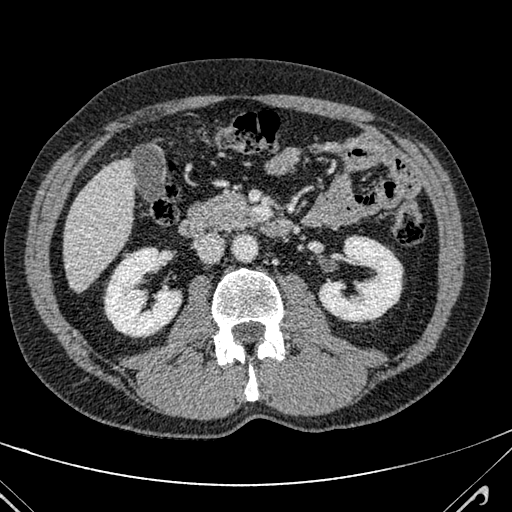
CT. 512x512 px.
The liver appears at <box>64,159,133,291</box>.